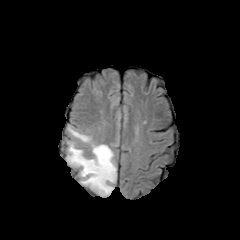
FLAIR magnetic resonance.
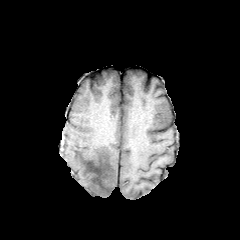
Same slice, T1-weighted MRI.
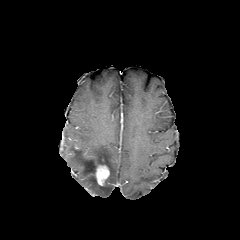
Same slice, post-contrast T1-weighted MR image.
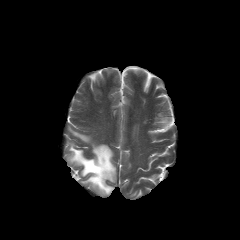
Same slice, T2-weighted MR.
enhancing tumor: (94,165,109,185) | edema: (66,125,117,196) | non-enhancing tumor core: (84,159,112,183)